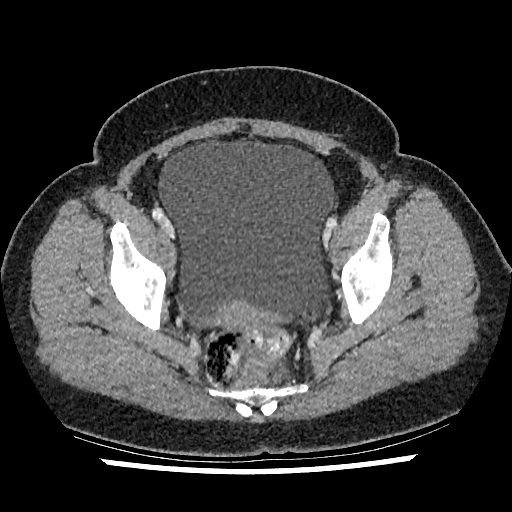

Computed tomography
The urinary bladder lies within (x1=158, y1=140, x2=334, y2=323).